FLAIR magnetic resonance.
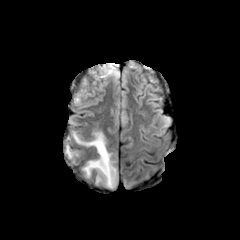
T1-weighted magnetic resonance.
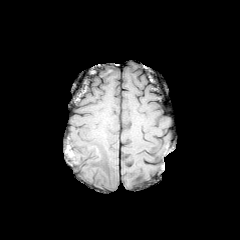
Post-contrast T1-weighted MRI.
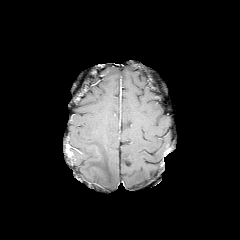
T2-weighted MR image.
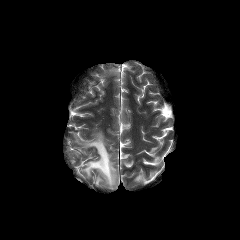
edema: 72:131:117:188, 104:67:119:79